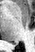 MR
<segmentation>
  <posterior_hippocampus>(13,43,17,45)</posterior_hippocampus>
</segmentation>